FLAIR MR image.
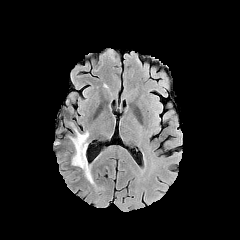
T1-weighted magnetic resonance.
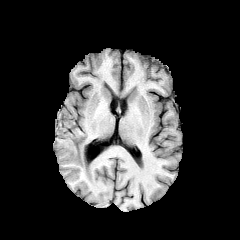
Post-contrast T1-weighted MR.
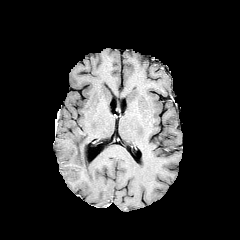
T2-weighted MRI.
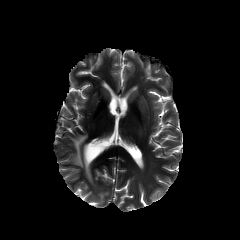
Brain
The edema lies within [x1=68, y1=128, x2=93, y2=183].